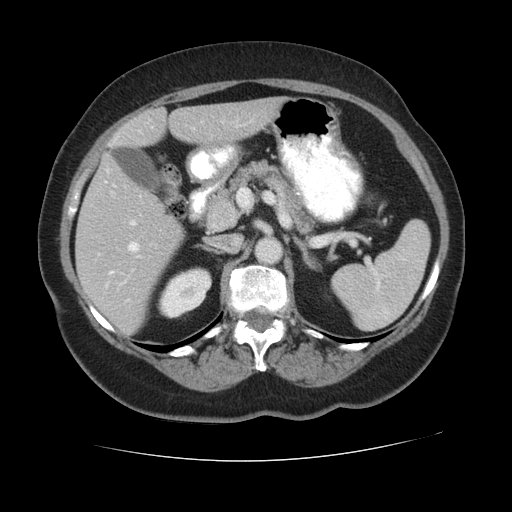 CT image. Abdomen.
Pancreatic tumor = x1=207, y1=198, x2=238, y2=231.
Pancreas = x1=207, y1=161, x2=310, y2=229.